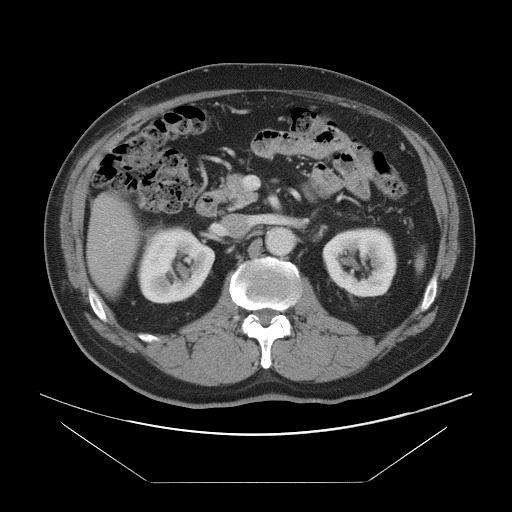

Image size 512x512 | Liver | CT slice
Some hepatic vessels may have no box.
Hepatic vessel — [109, 240, 111, 242].